Image width 240 mm; Head; Slice index 59; 240x240 px
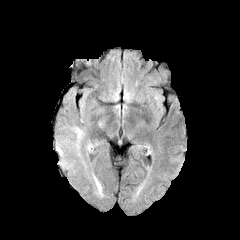
FLAIR magnetic resonance.
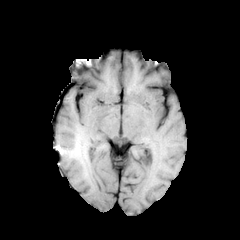
Same slice, T1-weighted MRI.
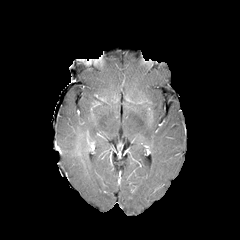
Same slice, post-contrast T1-weighted MRI.
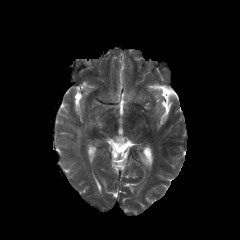
T2-weighted MR.
edema: region(72, 126, 84, 153)